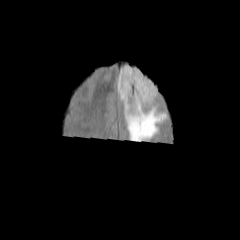
FLAIR MR image.
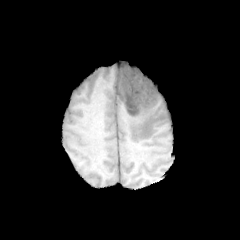
T1-weighted MR of the same slice.
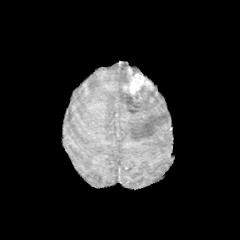
Post-contrast T1-weighted MR image.
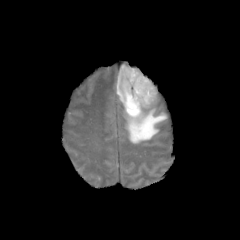
T2-weighted MRI of the same slice.
Head
enhancing_tumor:
  - <bbox>122, 67, 153, 101</bbox>
edema:
  - <bbox>116, 63, 167, 142</bbox>
non-enhancing_tumor_core:
  - <bbox>126, 82, 156, 106</bbox>